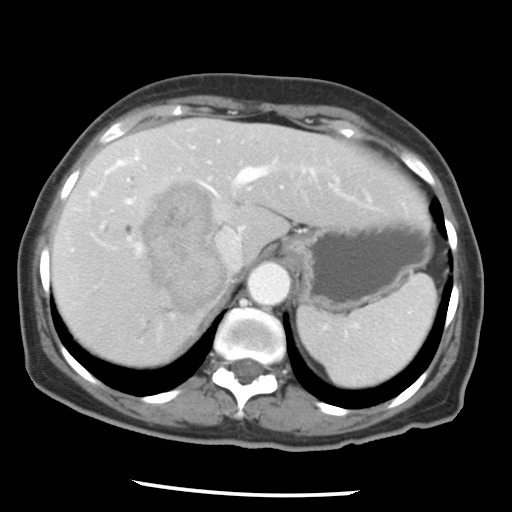 CT image.
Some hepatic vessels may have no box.
<segmentation>
  <hepatic_vessel>x1=205 y1=181 x2=211 y2=185, x1=218 y1=227 x2=242 y2=268, x1=216 y1=208 x2=225 y2=218, x1=309 y1=168 x2=314 y2=173, x1=212 y1=186 x2=220 y2=198, x1=103 y1=148 x2=139 y2=175, x1=88 y1=188 x2=98 y2=197, x1=124 y1=198 x2=135 y2=204, x1=133 y1=243 x2=139 y2=255, x1=231 y1=160 x2=275 y2=192</hepatic_vessel>
  <liver_tumor>x1=138 y1=177 x2=226 y2=317</liver_tumor>
</segmentation>